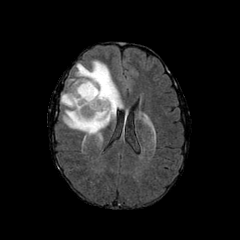
FLAIR magnetic resonance.
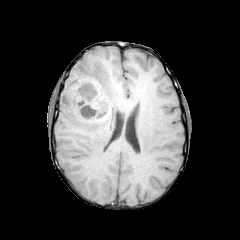
T1-weighted MR.
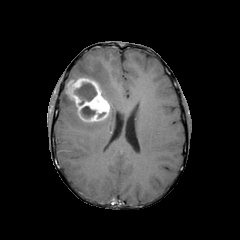
Same slice, post-contrast T1-weighted MR image.
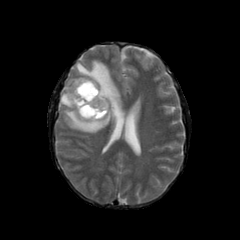
T2-weighted MR.
2 non-enhancing tumor core regions are located at x1=80 y1=106 x2=96 y2=118, x1=74 y1=82 x2=96 y2=105. The edema is at x1=61 y1=60 x2=122 y2=134. The enhancing tumor is at x1=65 y1=77 x2=110 y2=121.